FLAIR MR.
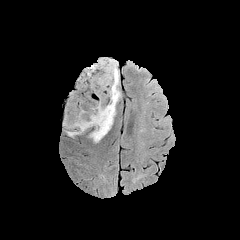
T1-weighted MR image.
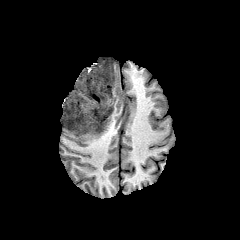
Post-contrast T1-weighted magnetic resonance.
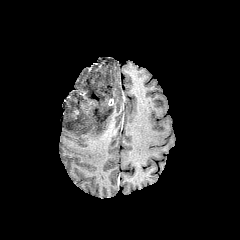
T2-weighted MR.
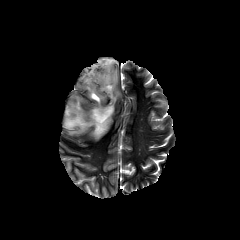
Head. Image size 240x240.
2 non-enhancing tumor core regions are located at l=98, t=63, r=111, b=91; l=94, t=102, r=114, b=122. 2 edema regions appear at l=84, t=63, r=106, b=85; l=63, t=59, r=120, b=142.